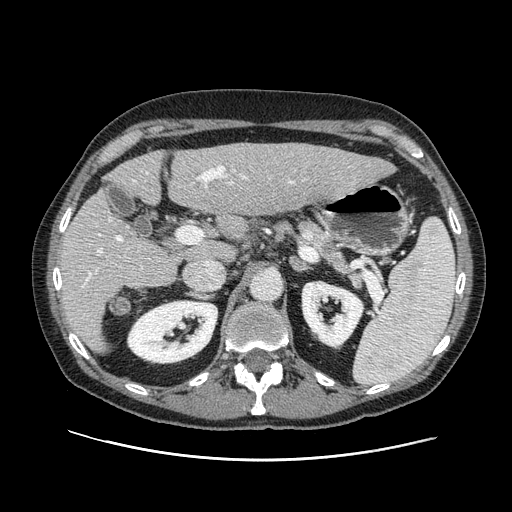

CT image; Abdomen

<segmentation>
  <pancreatic_tumor><bbox>323, 240, 333, 255</bbox></pancreatic_tumor>
</segmentation>